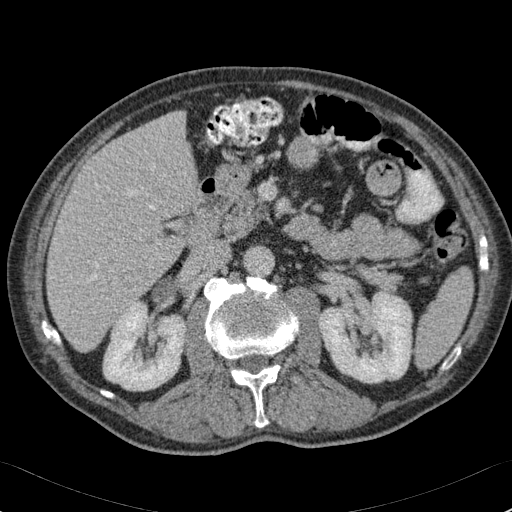

512x512; Abdomen; CT scan slice
Segmented structures:
- kidney: 103, 302, 185, 390; 318, 291, 411, 382
- liver: 47, 112, 195, 351